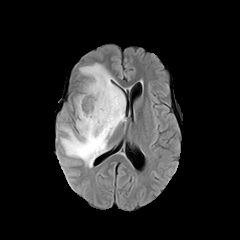
FLAIR MRI.
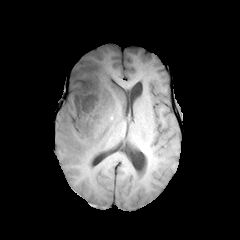
T1-weighted MR image.
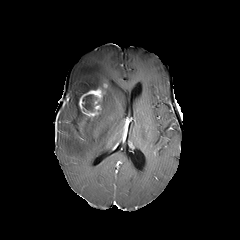
Same slice, post-contrast T1-weighted MR.
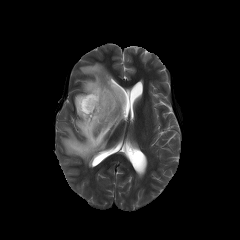
T2-weighted magnetic resonance.
The edema is located at <box>58,63,126,167</box>. The enhancing tumor is bounded by <box>78,83,106,117</box>. 4 non-enhancing tumor core regions are located at <box>84,82,103,93</box>, <box>100,88,105,109</box>, <box>76,94,97,127</box>, <box>82,95,93,110</box>.